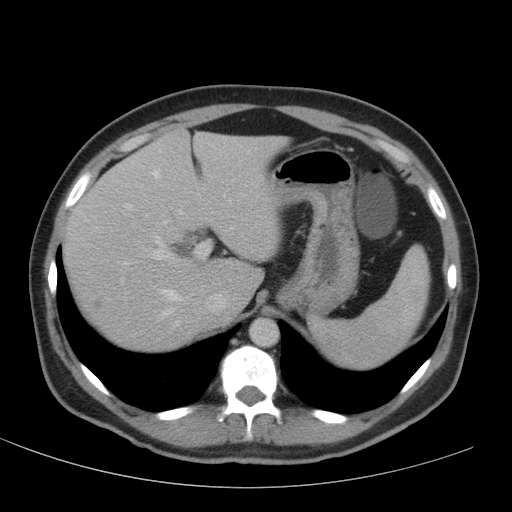

512x512. CT scan slice.

{"liver": ["64, 128, 286, 348"], "hepatic_lesion": ["92, 296, 105, 310"]}